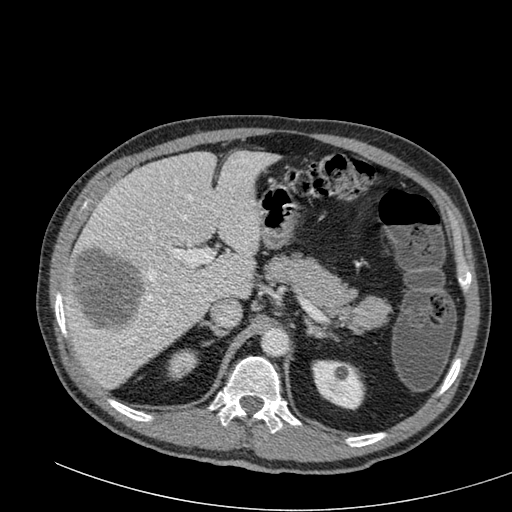

CT
liver:
  - rect(62, 151, 280, 388)
liver_lesion:
  - rect(73, 245, 142, 330)
kidney:
  - rect(172, 353, 195, 376)
  - rect(313, 361, 362, 408)